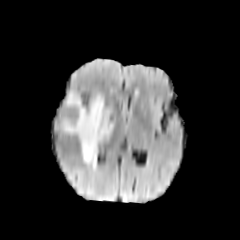
FLAIR MRI.
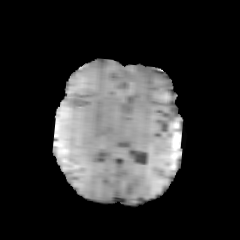
T1-weighted magnetic resonance of the same slice.
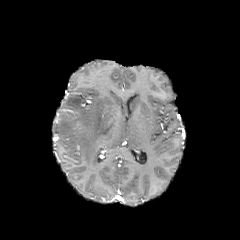
Post-contrast T1-weighted magnetic resonance.
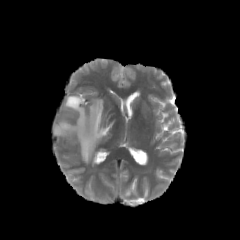
T2-weighted magnetic resonance of the same slice.
The edema lies within bbox(56, 93, 114, 165).